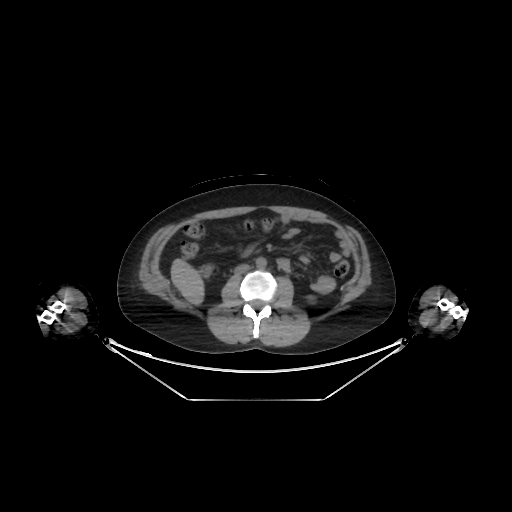
CT scan slice.

<segmentation>
  <liver>[171, 259, 209, 304]</liver>
  <kidney>[307, 295, 315, 304]</kidney>
</segmentation>